Slice 88/155. Image size 240x240. Brain.
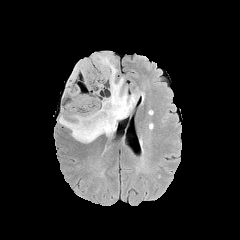
FLAIR MR.
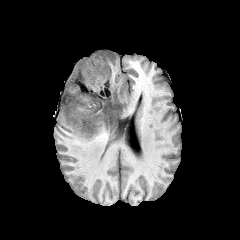
T1-weighted MR.
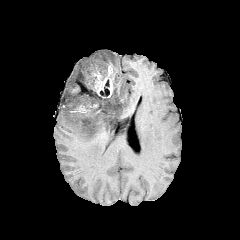
Post-contrast T1-weighted MR.
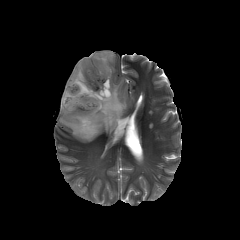
T2-weighted MR.
edema: [59,51,137,143] | enhancing tumor: [96,67,112,94] | non-enhancing tumor core: [99,70,107,81], [93,96,120,123]